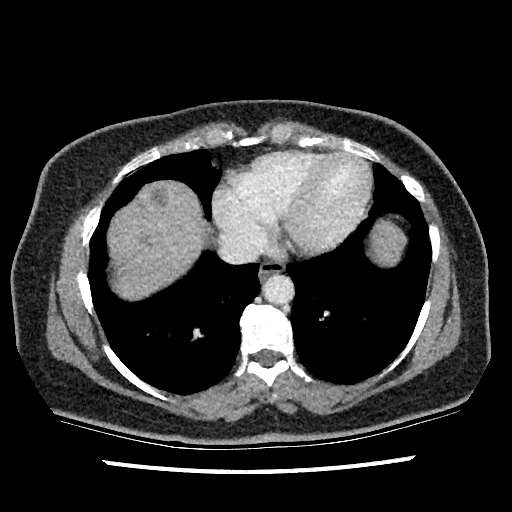 CT scan slice. 512x512.

Hepatic lesion: bounding box {"x1": 141, "y1": 237, "x2": 149, "y2": 244}, {"x1": 152, "y1": 189, "x2": 166, "y2": 206}.
Liver: bounding box {"x1": 108, "y1": 180, "x2": 202, "y2": 298}, {"x1": 372, "y1": 224, "x2": 404, "y2": 263}.